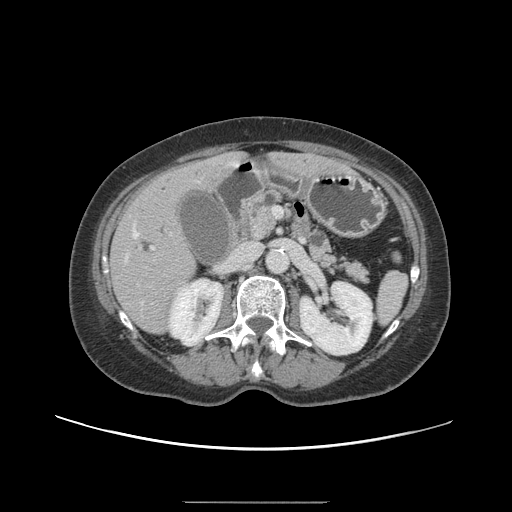

CT scan slice

{
  "pancreas": [
    "<bbox>248, 190, 283, 239</bbox>",
    "<bbox>310, 238, 367, 281</bbox>"
  ],
  "pancreatic_tumor": [
    "<bbox>257, 211, 273, 229</bbox>"
  ]
}